Abdomen | Computed tomography | 512x512 px

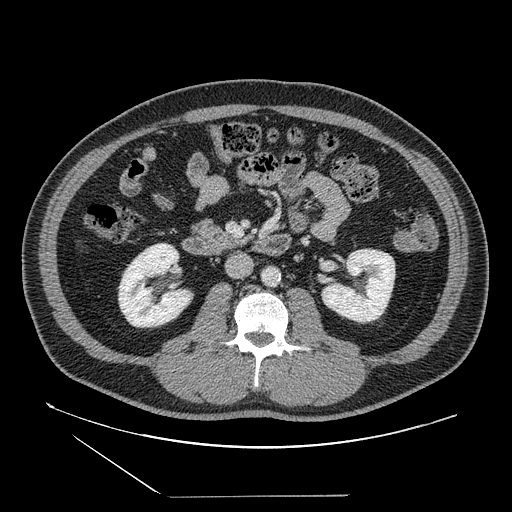 {
  "pancreas": [
    "(190, 217, 237, 254)"
  ]
}